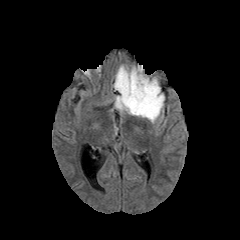
FLAIR MRI.
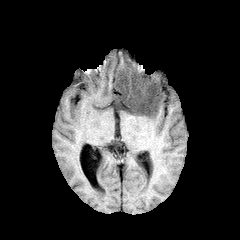
T1-weighted MR of the same slice.
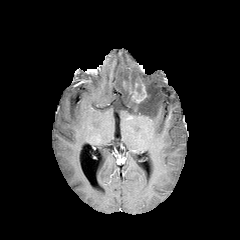
Same slice, post-contrast T1-weighted MRI.
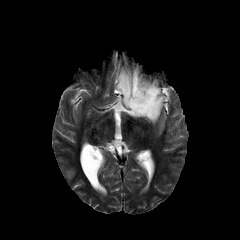
T2-weighted magnetic resonance.
240x240
Enhancing tumor at x1=129 y1=84 x2=146 y2=102.
Non-enhancing tumor core at x1=118 y1=76 x2=158 y2=115.
Edema at x1=111 y1=65 x2=168 y2=125.